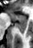

Magnetic resonance.
{"anterior_hippocampus": ["x1=7 y1=11 x2=26 y2=21"], "posterior_hippocampus": ["x1=15 y1=22 x2=26 y2=32"]}